Head | Field of view 240x240 mm
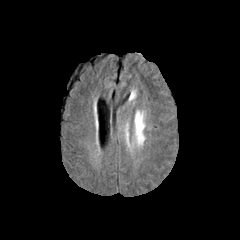
FLAIR magnetic resonance.
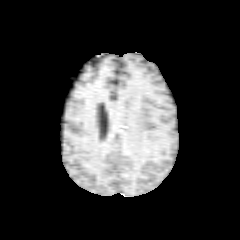
T1-weighted magnetic resonance of the same slice.
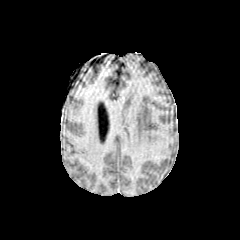
Post-contrast T1-weighted magnetic resonance.
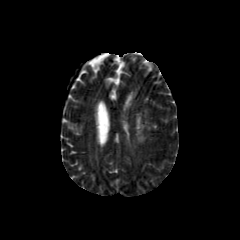
T2-weighted MR.
- edema: region(135, 111, 144, 144)